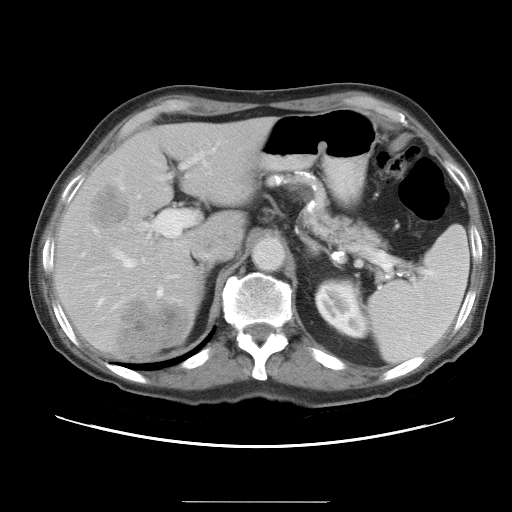
Abdomen; 512x512; CT slice
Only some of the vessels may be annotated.
* hepatic vessel: l=167, t=275, r=178, b=278; l=186, t=175, r=188, b=177; l=146, t=234, r=149, b=238; l=96, t=298, r=103, b=305; l=138, t=223, r=158, b=231; l=156, t=287, r=162, b=297; l=181, t=152, r=203, b=168; l=122, t=227, r=124, b=230; l=121, t=288, r=122, b=290; l=166, t=235, r=176, b=237
* liver tumor: l=120, t=301, r=190, b=355; l=92, t=187, r=129, b=228